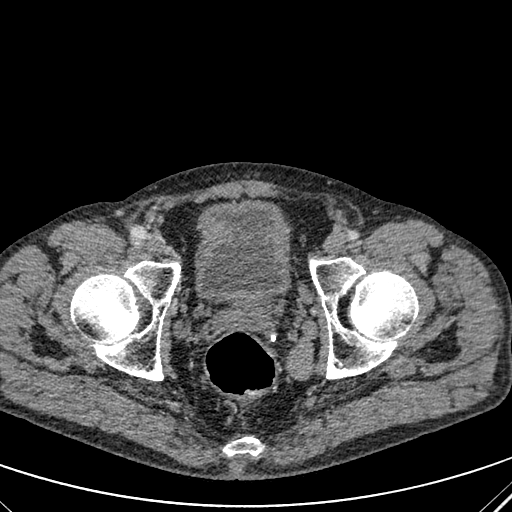
CT; Lower abdomen

The urinary bladder is bounded by (left=201, top=208, right=282, bottom=295).